CT slice, Slice index 39
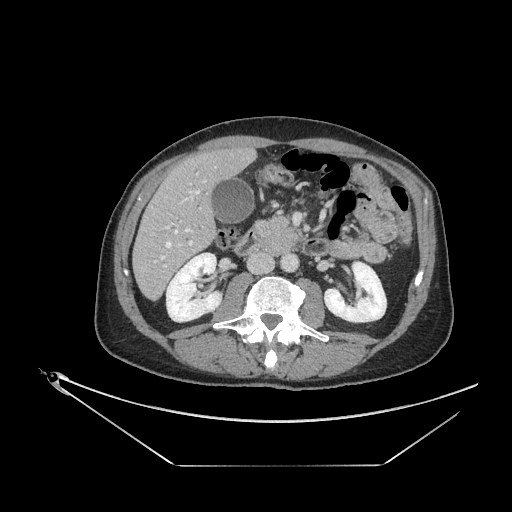 pancreatic tumor: box=[272, 226, 295, 246] | pancreas: box=[254, 217, 302, 248]